Head; Field of view 240x240 mm
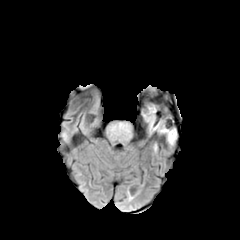
FLAIR magnetic resonance.
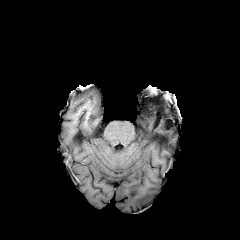
Same slice, T1-weighted MRI.
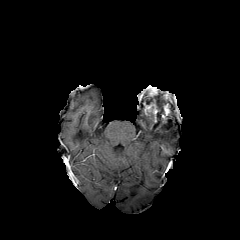
Post-contrast T1-weighted MR image.
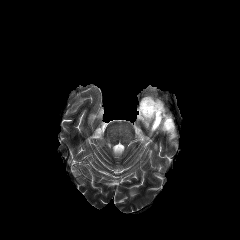
T2-weighted MR of the same slice.
The edema is bounded by bbox=[144, 117, 176, 144]. 2 non-enhancing tumor core regions are bounded by bbox=[141, 108, 154, 121]; bbox=[155, 104, 168, 126]. The enhancing tumor is located at bbox=[144, 104, 157, 116].